CT

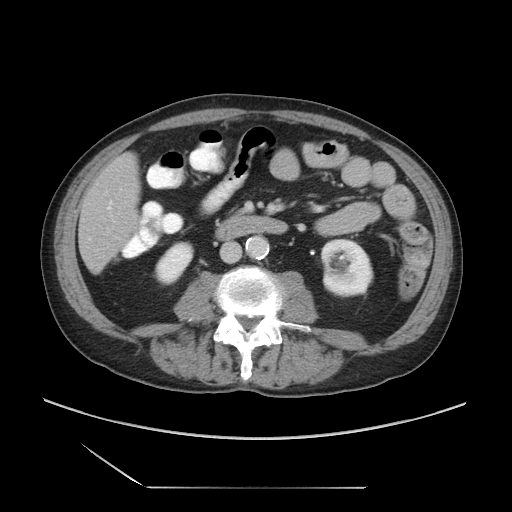

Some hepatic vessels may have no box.
3 hepatic vessel regions appear at (89, 237, 91, 240), (105, 192, 106, 194), (108, 201, 112, 208).